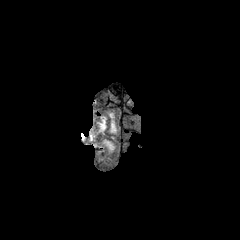
FLAIR MR image.
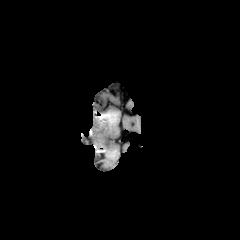
T1-weighted magnetic resonance of the same slice.
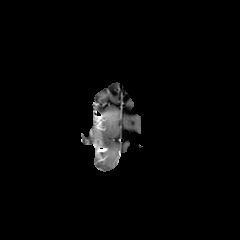
Post-contrast T1-weighted MR.
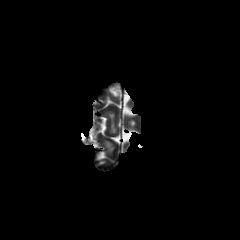
T2-weighted MRI.
Enhancing tumor = l=95, t=118, r=103, b=130.
Edema = l=89, t=112, r=116, b=151.